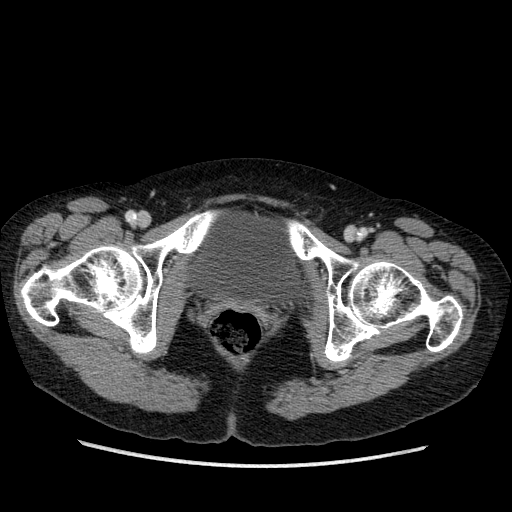 512x512 | Pelvis | CT scan slice
The urinary bladder appears at bbox(183, 209, 315, 315).